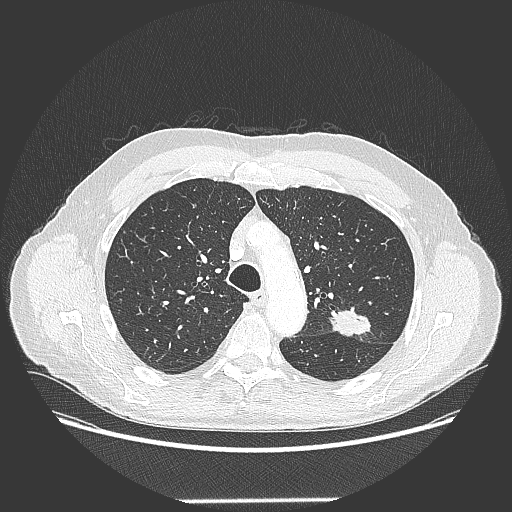 Computed tomography, Chest
Lung tumor — 327,311,370,337.